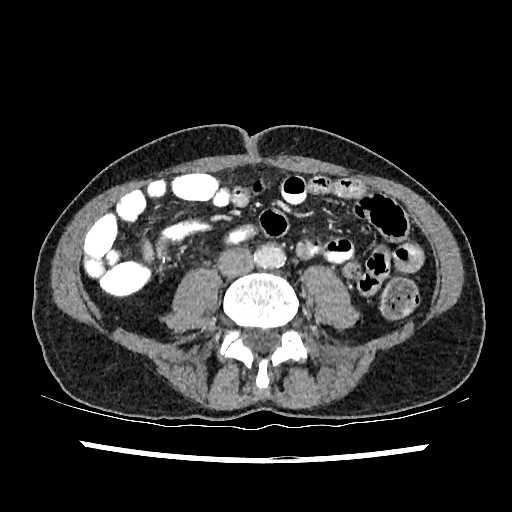

512x512 px. CT scan slice.
The liver appears at x1=144, y1=243, x2=153, y2=258.